Slice 60 of 155
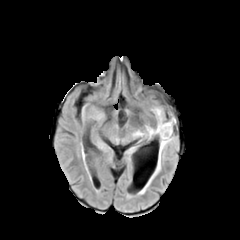
FLAIR MR image.
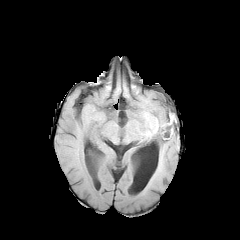
T1-weighted MRI.
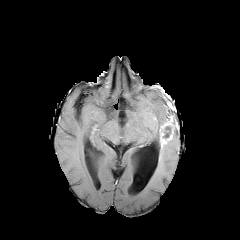
Post-contrast T1-weighted MRI.
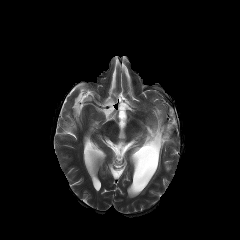
T2-weighted MR of the same slice.
Non-enhancing tumor core: bounding box <box>163,126,173,137</box>.
Enhancing tumor: bounding box <box>156,120,173,144</box>.
Edema: bounding box <box>152,107,171,129</box>, <box>135,126,159,140</box>, <box>157,144,162,172</box>.